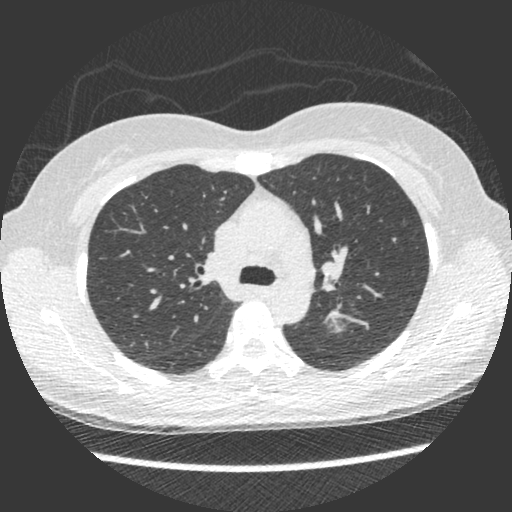

Thorax | Image size 512x512 | Computed tomography
The lung tumor is located at <box>326,309,350,337</box>.